Slice 418/986 | CT | Abdomen

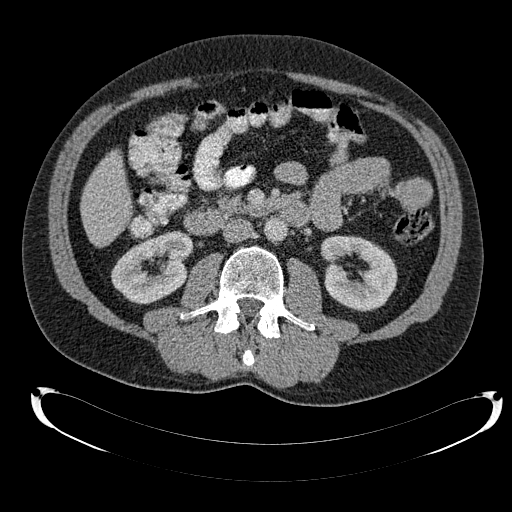

Kidney: bounding box bbox(112, 232, 190, 303); bbox(322, 236, 396, 310).
Liver: bounding box bbox(82, 151, 132, 246).